Liver, CT

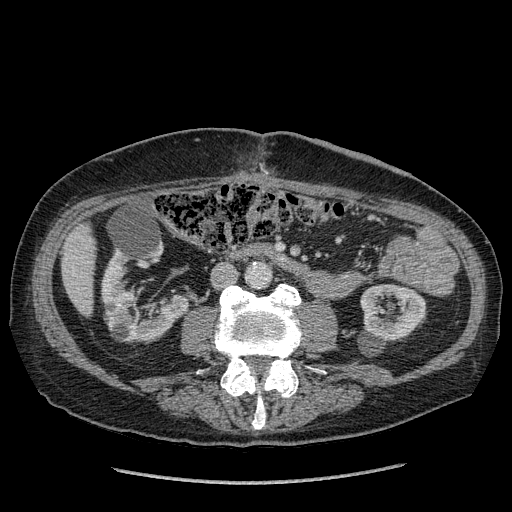 Segmented structures:
- liver: bbox(61, 224, 94, 316)
- kidney: bbox(102, 250, 133, 326); bbox(360, 284, 425, 340); bbox(127, 296, 187, 340)